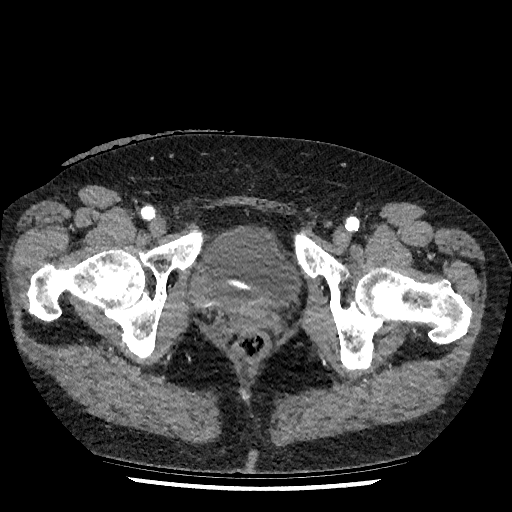 Computed tomography
urinary_bladder:
  - 192:226:296:317